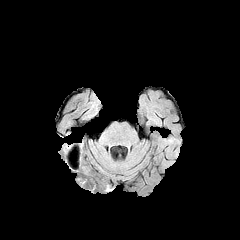
FLAIR magnetic resonance.
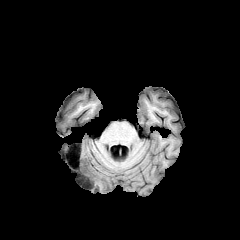
T1-weighted magnetic resonance.
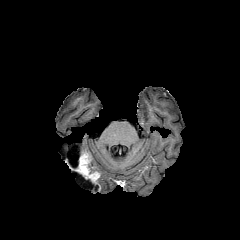
Post-contrast T1-weighted magnetic resonance.
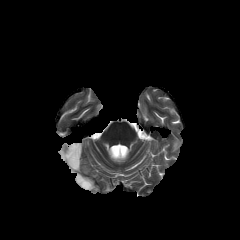
T2-weighted MRI.
240x240 px, Head
Segmented structures:
- non-enhancing tumor core: rect(89, 170, 99, 183); rect(79, 153, 91, 160)
- enhancing tumor: rect(79, 159, 97, 179)